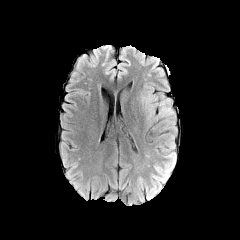
FLAIR MRI.
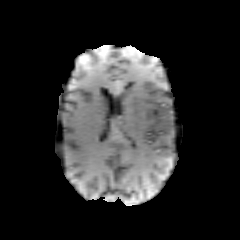
T1-weighted MRI of the same slice.
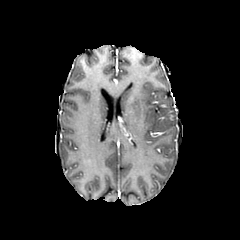
Post-contrast T1-weighted magnetic resonance of the same slice.
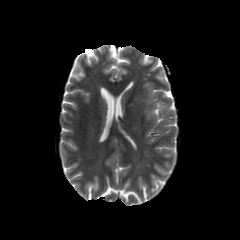
T2-weighted magnetic resonance.
Brain
The edema appears at (142,90,177,133).